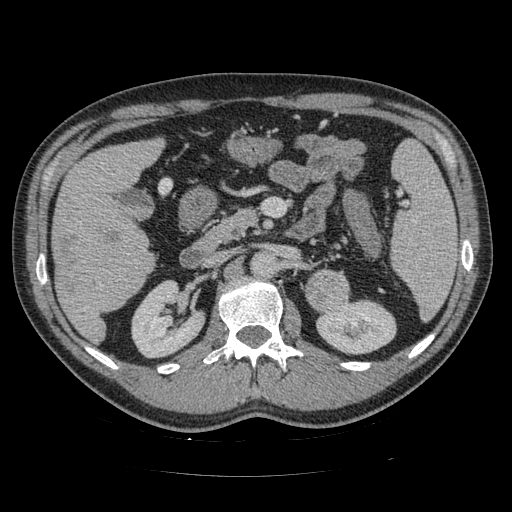

CT scan slice
The pancreas is at 219:208:256:236. The pancreatic tumor lies within 307:270:349:312.